Abdomen; CT image; Slice 41/60
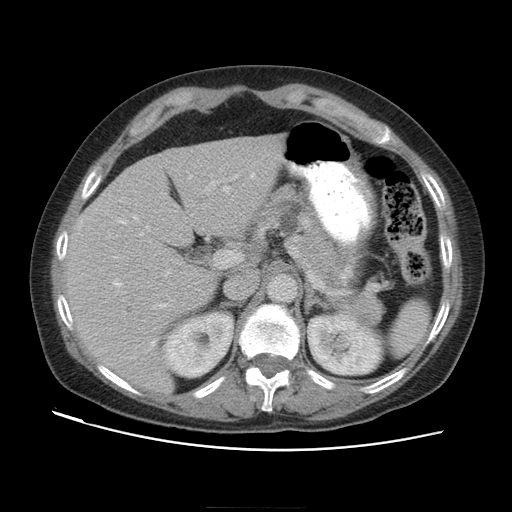
Pancreatic tumor = x1=278, y1=200, x2=305, y2=231.
Pancreas = x1=243, y1=183, x2=362, y2=306.